Field of view 240x240 mm, Brain
FLAIR magnetic resonance.
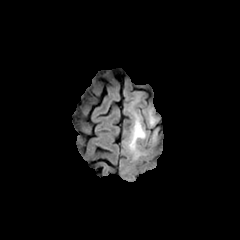
T1-weighted MR image.
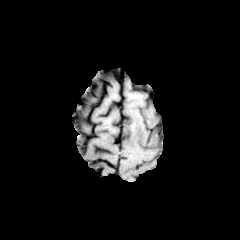
Post-contrast T1-weighted MR.
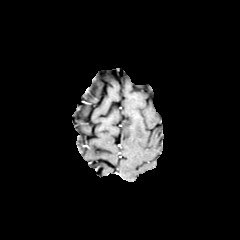
T2-weighted MR image.
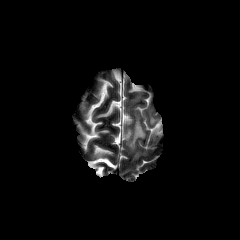
{"edema": ["126 112 157 158"]}